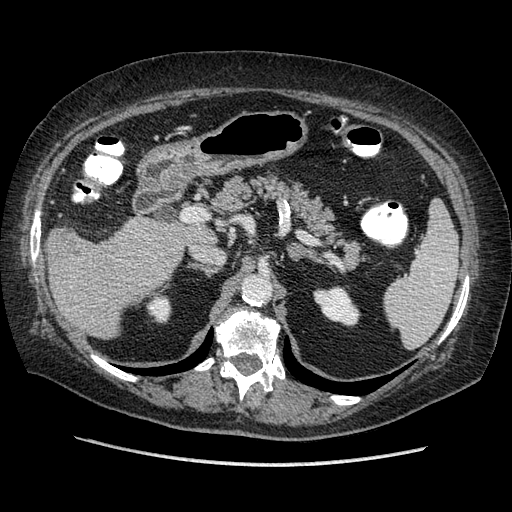

512x512. Abdomen. CT image.

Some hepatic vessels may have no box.
Liver tumor at box=[53, 232, 84, 258].